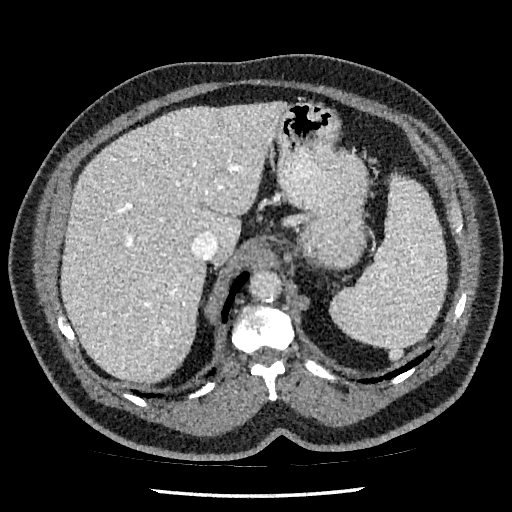 Image size 512x512; Computed tomography
Hepatic lesion: l=218, t=117, r=224, b=126.
Liver: l=61, t=102, r=284, b=382.